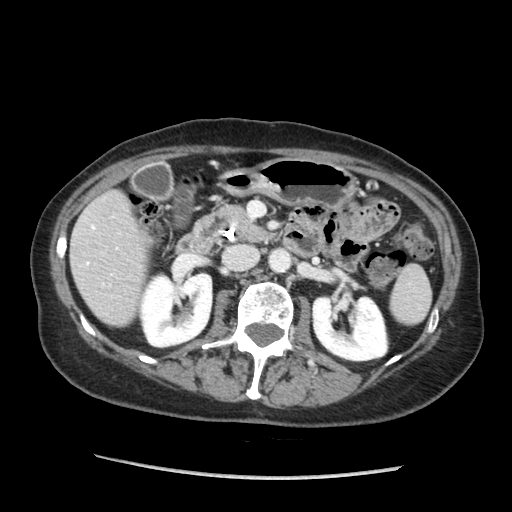
CT slice
pancreatic_tumor:
  - rect(225, 207, 244, 218)
pancreas:
  - rect(212, 206, 271, 241)